FLAIR MR image.
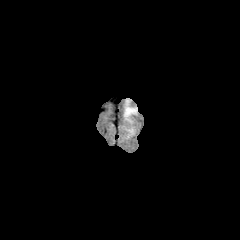
T1-weighted MR image.
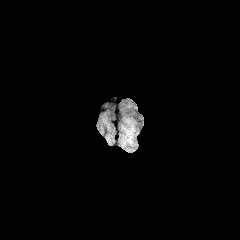
Post-contrast T1-weighted MR.
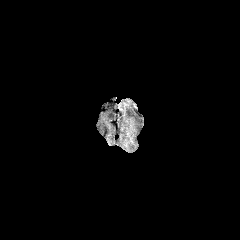
T2-weighted MR image.
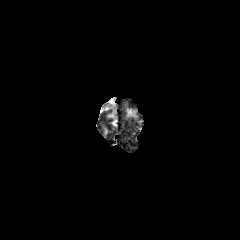
240x240.
The edema appears at <box>124,104,137,117</box>.